CT image | 512x512 px
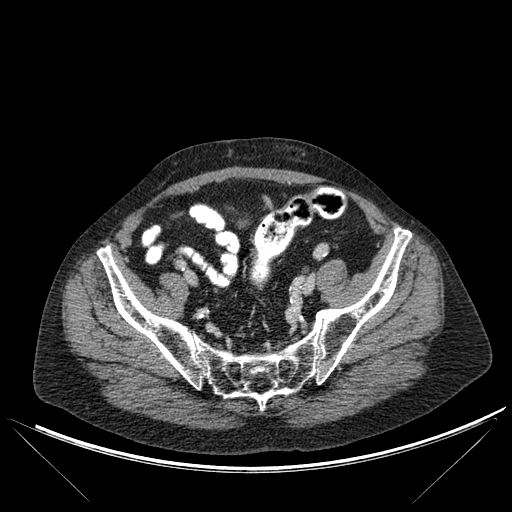 bone:
  - (x1=97, y1=227, x2=411, y2=409)